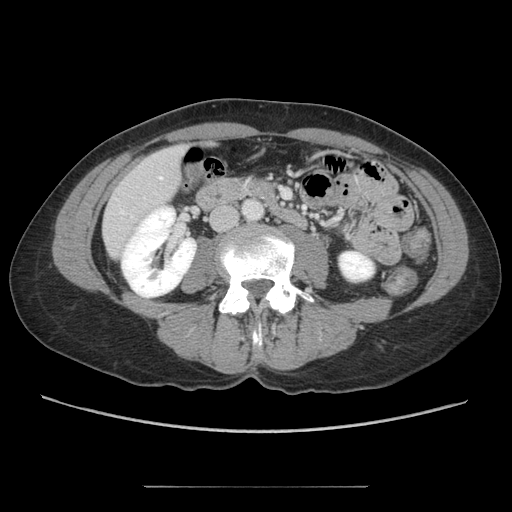

512x512 px. CT image.

The pancreas appears at 246 178 275 198.